FLAIR magnetic resonance.
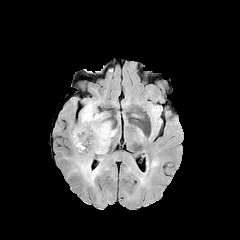
T1-weighted MR.
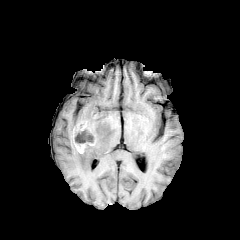
Post-contrast T1-weighted MR.
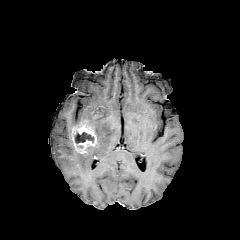
T2-weighted MR image.
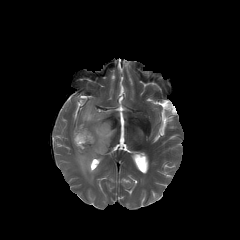
Brain
Segmented structures:
* non-enhancing tumor core: box(73, 132, 94, 143)
* edema: box(75, 97, 117, 185)
* enhancing tumor: box(72, 124, 96, 153)